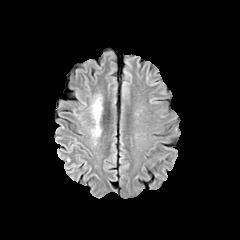
FLAIR MR image.
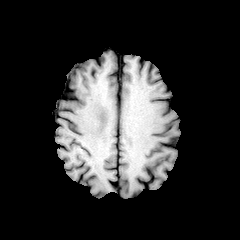
T1-weighted magnetic resonance of the same slice.
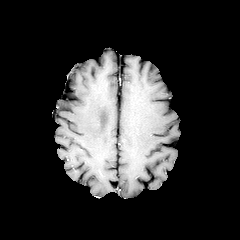
Post-contrast T1-weighted MR.
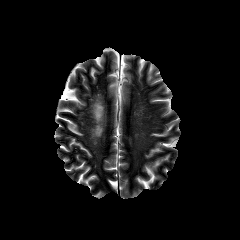
Same slice, T2-weighted MR.
Edema: bounding box (86,93,103,143).